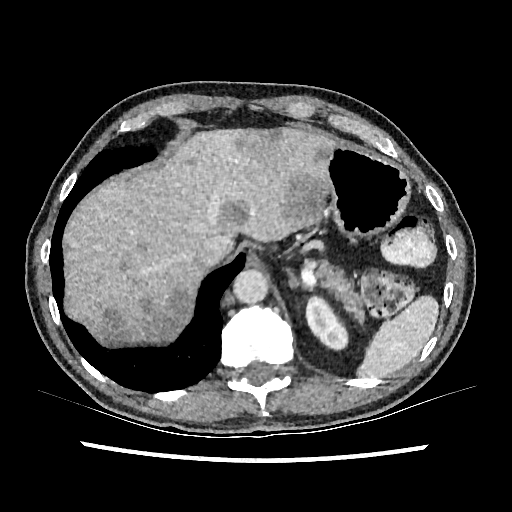
CT scan slice, Liver

liver: [66,129,331,321] | focal liver lesion: [133,277,148,290], [184,158,196,165], [314,149,330,161], [219,198,249,227], [86,287,192,343], [282,172,328,225], [118,260,131,272], [234,129,280,157], [136,243,147,251] | kidney: [306,297,346,348]